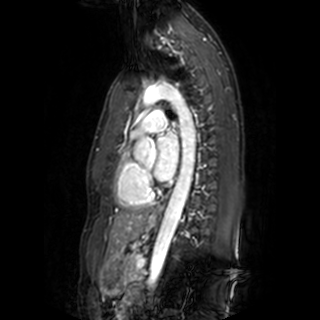

Image size 320x320, MR

Left atrium at box=[154, 132, 178, 180].